Image size 512x512; CT image; Field of view 700 mm wide, 3.27 mm slice spacing; Slice 114/536
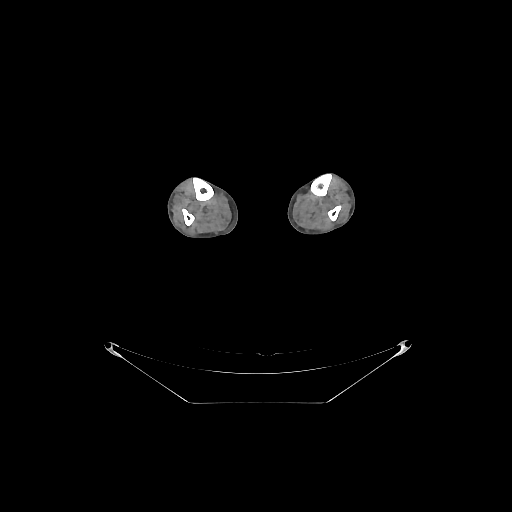

4 bone regions are located at (left=182, top=209, right=194, bottom=225), (left=311, top=174, right=331, bottom=196), (left=328, top=205, right=341, bottom=220), (left=193, top=178, right=213, bottom=200).